Image size 240x240.
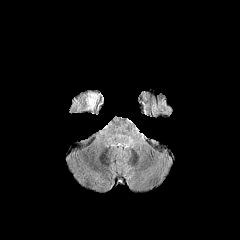
FLAIR MRI.
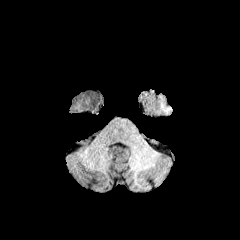
T1-weighted MRI of the same slice.
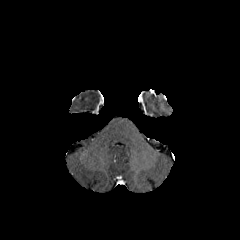
Same slice, post-contrast T1-weighted magnetic resonance.
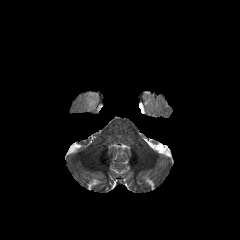
Same slice, T2-weighted MR.
Edema: bounding box bbox=[89, 93, 98, 107].